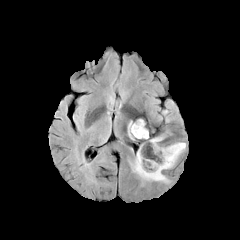
FLAIR magnetic resonance.
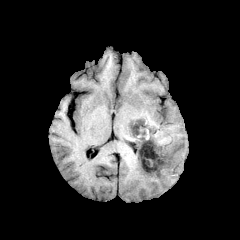
Same slice, T1-weighted magnetic resonance.
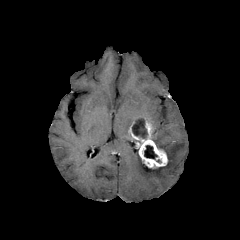
Same slice, post-contrast T1-weighted magnetic resonance.
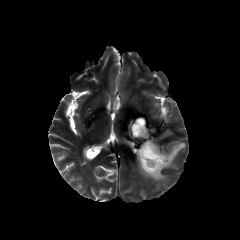
T2-weighted MR image.
Head
{"enhancing_tumor": ["[128,122,167,168]"], "non-enhancing_tumor_core": ["[144,145,157,159]", "[142,161,159,170]", "[132,117,148,139]"], "edema": ["[131,142,186,182]", "[160,108,169,122]"]}